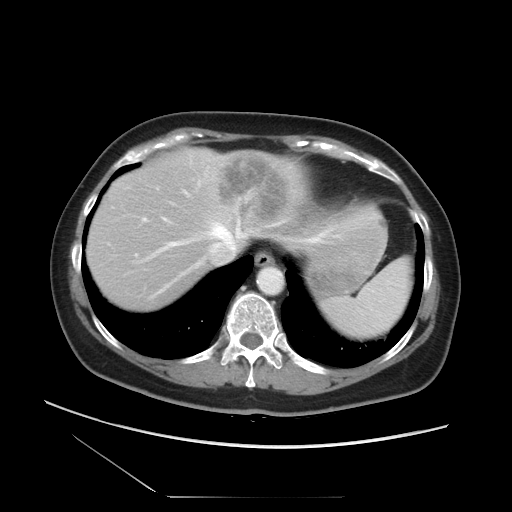 Liver. CT. Image size 512x512. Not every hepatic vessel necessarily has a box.
The liver tumor lies within 214,152,294,237. 4 hepatic vessel regions appear at 190,239,193,240; 152,241,188,256; 207,220,245,264; 144,218,146,221.